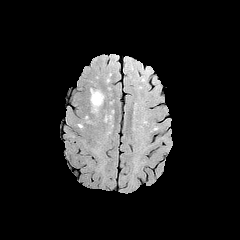
FLAIR magnetic resonance.
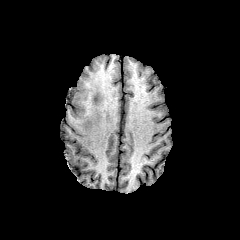
T1-weighted magnetic resonance.
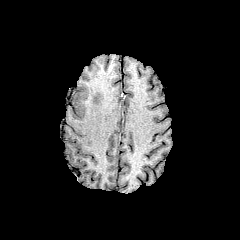
Post-contrast T1-weighted MRI of the same slice.
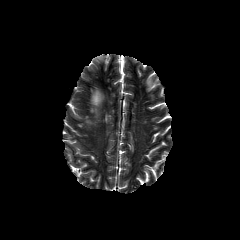
T2-weighted MR image of the same slice.
240x240 px.
{"edema": ["[90,86,104,119]"]}